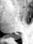 Medial temporal lobe; MRI

<segmentation>
  <posterior_hippocampus>{"x1": 9, "y1": 34, "x2": 19, "y2": 39}</posterior_hippocampus>
</segmentation>